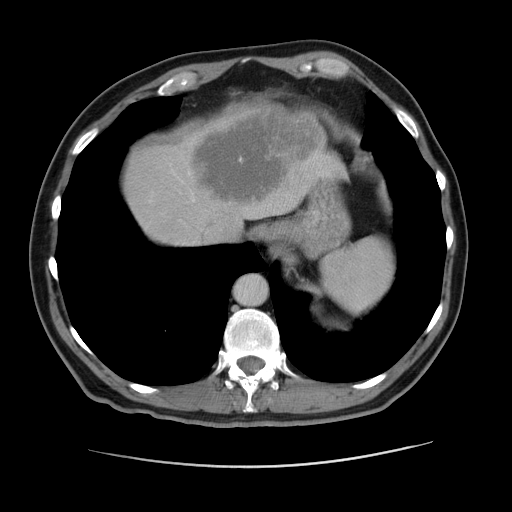

CT scan slice

Findings:
• liver lesion: [191, 106, 324, 201]
• liver: [123, 101, 345, 246]